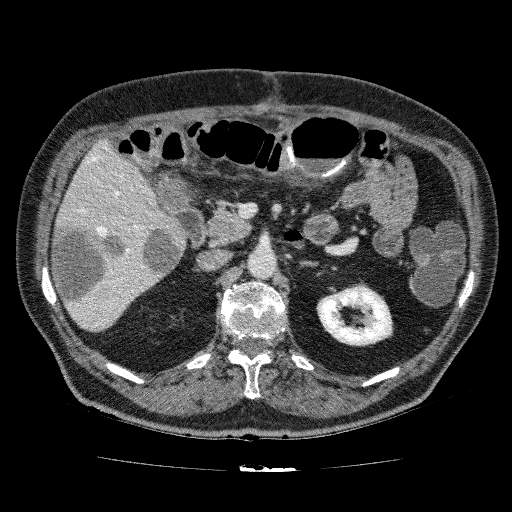
Computed tomography

* liver: (55,137,186,332)
* kidney: (317,285,392,345)
* focal liver lesion: (51,221,127,305), (138,226,183,278)